Liver. CT image.
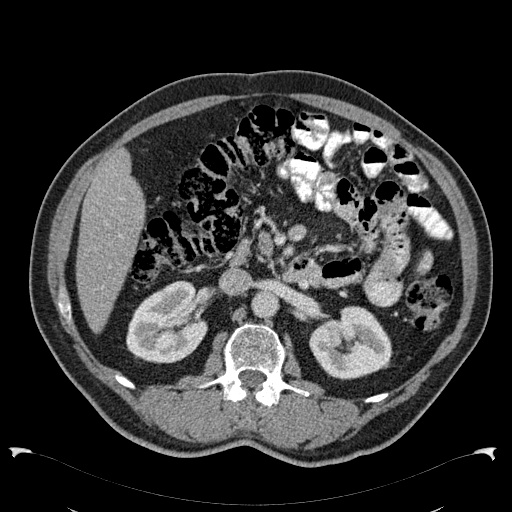

2 kidney regions are located at 309,306,391,378; 126,281,211,362. The liver is located at 77,147,145,334.